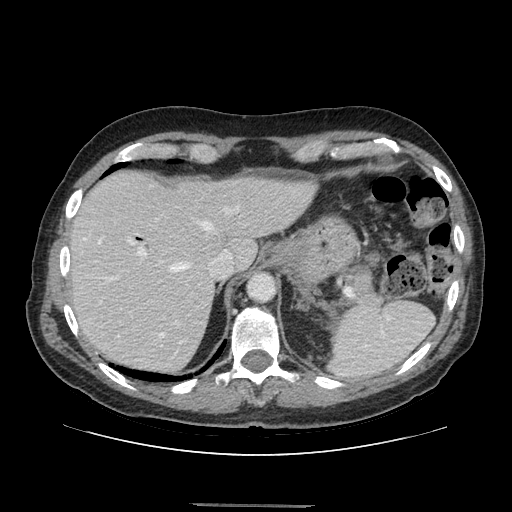
CT; Abdomen

<segmentation>
  <pancreas>354, 272, 372, 293</pancreas>
</segmentation>